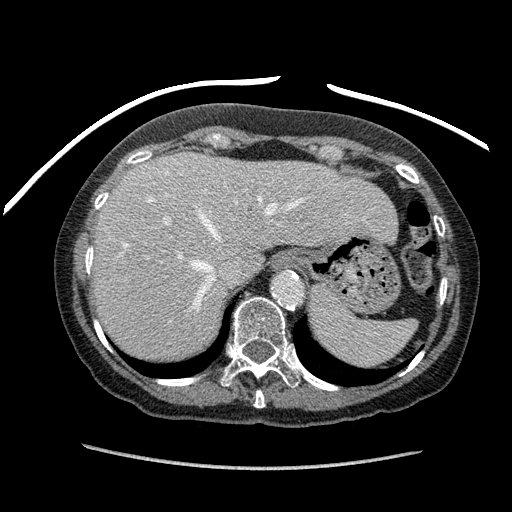

CT scan slice; Liver; 512x512
{
  "liver": [
    {"x1": 92, "y1": 152, "x2": 396, "y2": 359}
  ]
}